Pelvis. CT. Field of view 400 mm wide, 0.80 mm slice spacing. 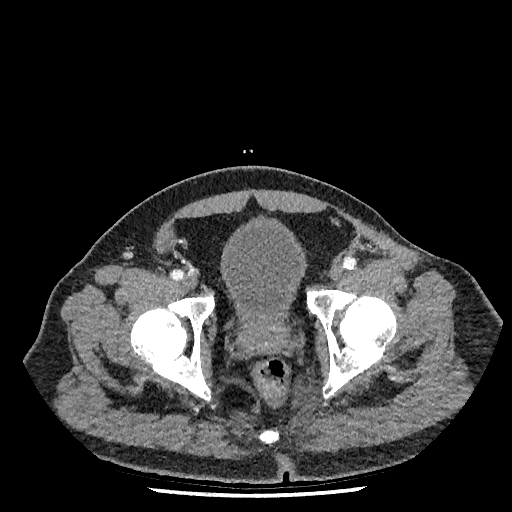
Annotated regions:
- urinary bladder: bbox=[219, 221, 307, 324]